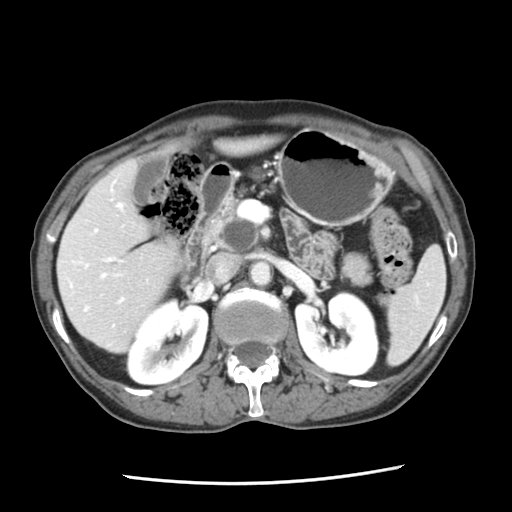
CT image
Pancreatic tumor at x1=224, y1=221, x2=254, y2=249.
Pancreas at x1=209, y1=201, x2=258, y2=253.